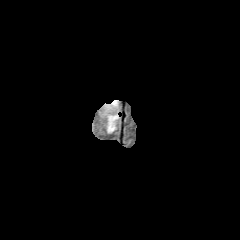
FLAIR MRI.
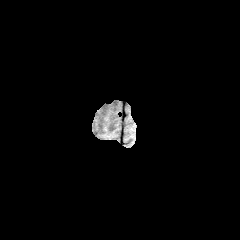
T1-weighted MRI.
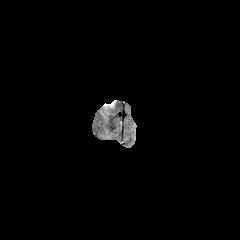
Post-contrast T1-weighted MRI of the same slice.
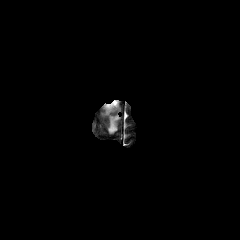
Same slice, T2-weighted MR image.
240x240
edema: <box>99,101,119,133</box>